Liver; Slice 472/826; CT slice

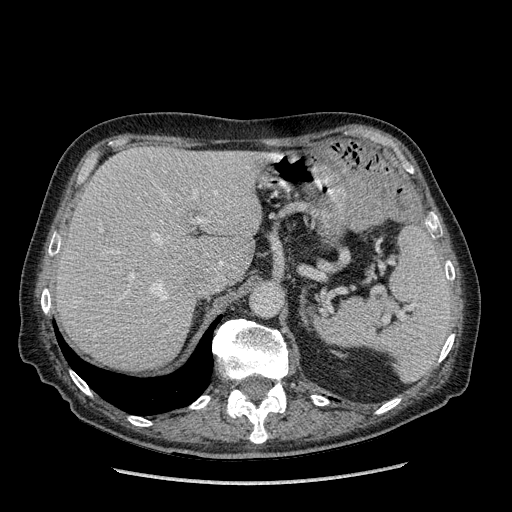

Liver at bbox=[57, 147, 261, 371].